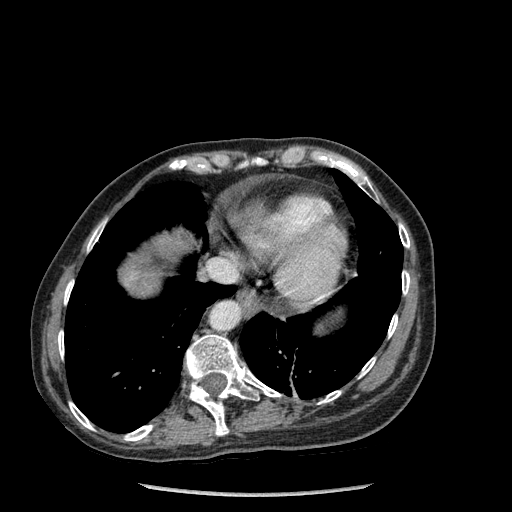
CT slice; Abdomen

bone: (x1=399, y1=223, x2=409, y2=247), (x1=329, y1=158, x2=374, y2=194), (x1=402, y1=270, x2=410, y2=294), (x1=358, y1=357, x2=375, y2=378), (x1=87, y1=220, x2=105, y2=251), (x1=64, y1=279, x2=73, y2=304), (x1=318, y1=390, x2=341, y2=404), (x1=254, y1=158, x2=265, y2=165), (x1=124, y1=425, x2=152, y2=441), (x1=69, y1=402, x2=94, y2=430), (x1=184, y1=334, x2=281, y2=435), (x1=388, y1=314, x2=397, y2=338), (x1=57, y1=330, x2=64, y2=359) | liver: (x1=120, y1=234, x2=188, y2=294) | lung: (x1=240, y1=169, x2=403, y2=398), (x1=65, y1=181, x2=235, y2=432)